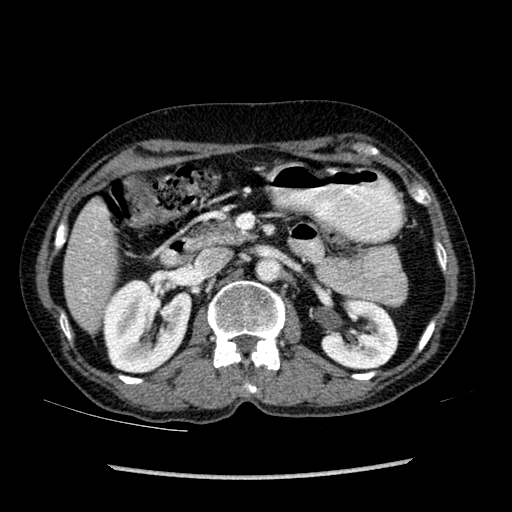
CT scan slice.
{
  "liver": [
    "63, 209, 116, 326"
  ],
  "kidney": [
    "321, 301, 396, 367",
    "104, 276, 190, 371"
  ]
}